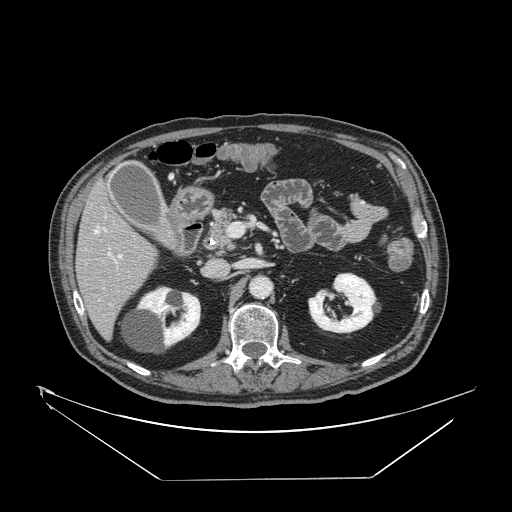 Abdomen. Image size 512x512. CT.
pancreas:
  - (201, 206, 241, 252)